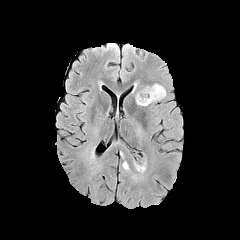
FLAIR MR image.
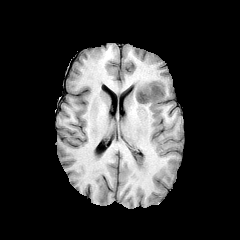
T1-weighted MRI of the same slice.
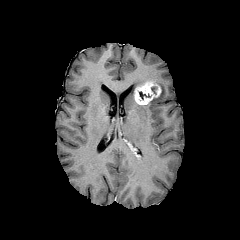
Post-contrast T1-weighted magnetic resonance.
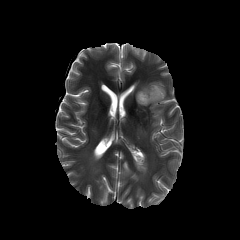
T2-weighted MRI.
Enhancing tumor: bounding box bbox(134, 81, 160, 104).
Non-enhancing tumor core: bounding box bbox(139, 91, 152, 100).
Edema: bounding box bbox(141, 82, 166, 105); bbox(131, 156, 147, 180); bbox(122, 161, 131, 172).